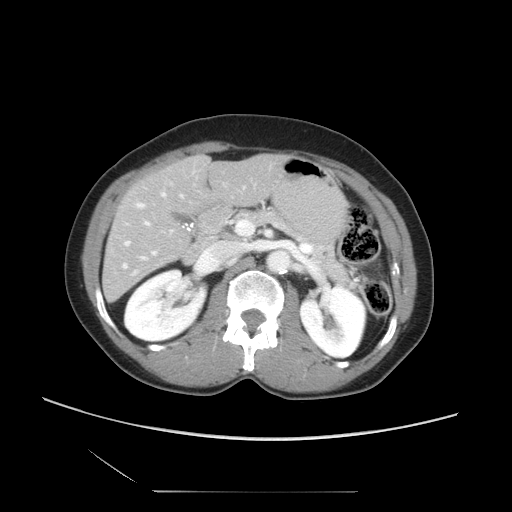 CT slice. 512x512. Liver.
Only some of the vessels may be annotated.
<segmentation>
  <hepatic_vessel>[170,182,171,184], [139,256,146,259], [168,229,172,232], [161,192,165,196], [122,263,126,267], [242,186,244,188], [135,202,144,207], [144,221,148,224], [132,270,136,274], [179,194,183,197], [124,240,129,245], [151,250,155,254], [125,223,128,224]</hepatic_vessel>
</segmentation>